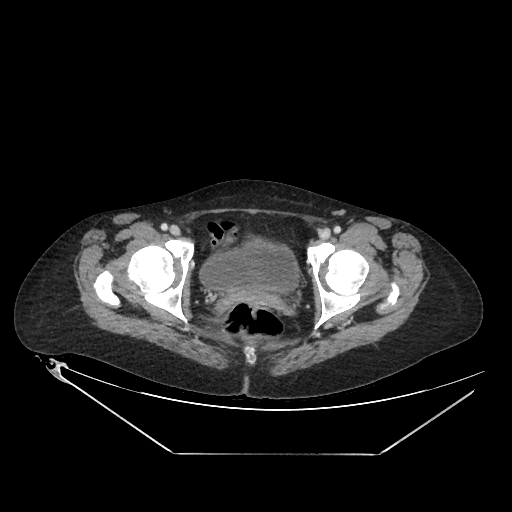 Lower abdomen; CT scan slice

- urinary bladder: 200, 235, 299, 296